Field of view 240 mm wide, 1.00 mm slice spacing, Head, Slice 83/155
FLAIR magnetic resonance.
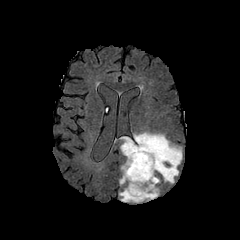
T1-weighted magnetic resonance.
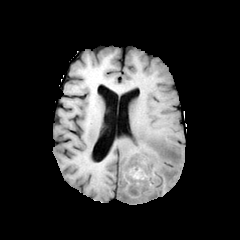
Post-contrast T1-weighted magnetic resonance.
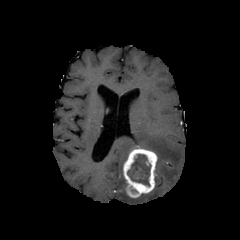
T2-weighted MR.
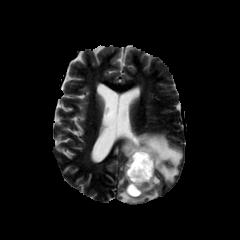
enhancing tumor: rect(122, 145, 158, 198) | non-enhancing tumor core: rect(132, 154, 149, 174) | edema: rect(118, 176, 161, 202); rect(133, 132, 182, 184); rect(120, 136, 135, 156)